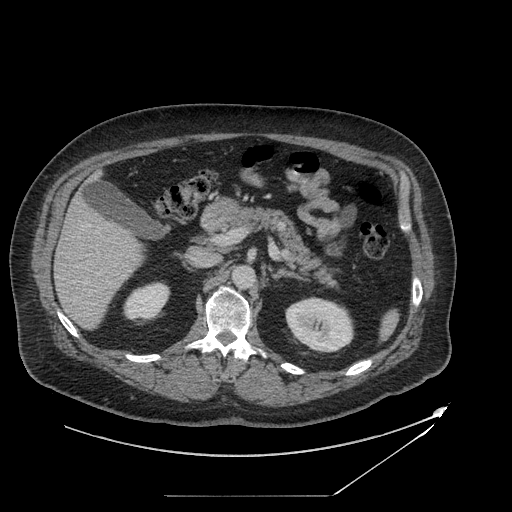

Computed tomography. 512x512. Annotated regions:
- pancreas: box=[225, 208, 337, 288]